Slice 38/103, Abdomen, CT scan slice

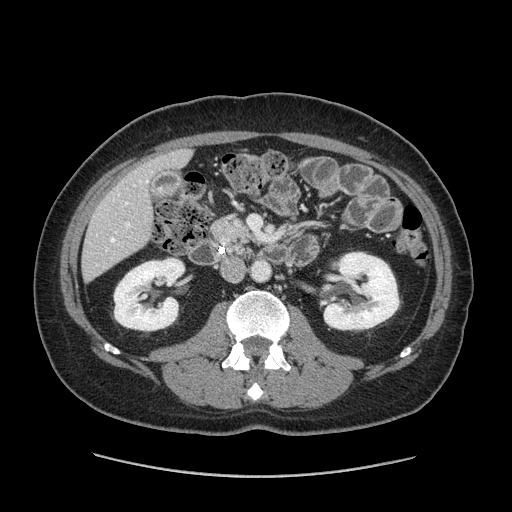
Findings:
- pancreas: bbox=[212, 218, 250, 240]